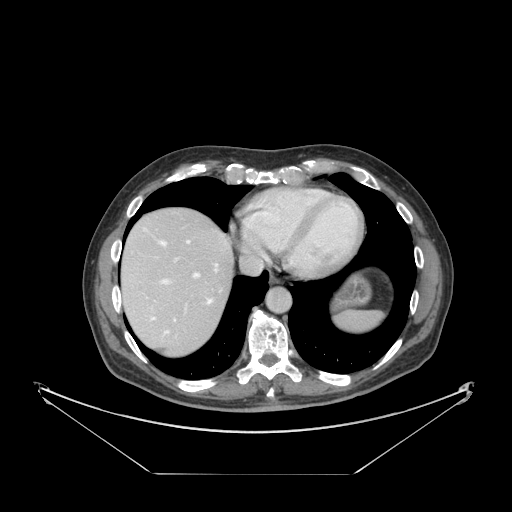 CT scan slice
Segmented structures:
- spleen: <bbox>334, 311, 384, 333</bbox>